Magnetic resonance | Image size 34x51 | Hippocampus
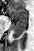 Anterior hippocampus — bbox(9, 7, 27, 21).
Posterior hippocampus — bbox(12, 22, 27, 38).